Brain | Field of view 240 mm wide, 1.00 mm slice spacing | Slice index 69
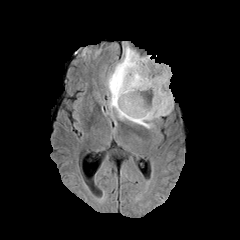
FLAIR MR.
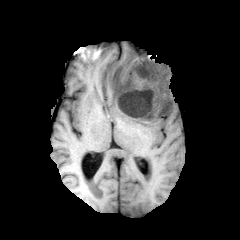
T1-weighted MR image.
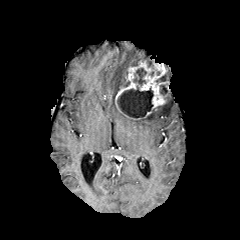
Post-contrast T1-weighted MRI.
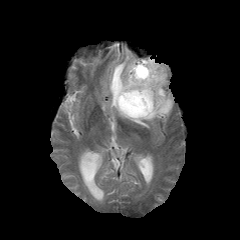
T2-weighted MR of the same slice.
Findings:
• enhancing tumor: [115,59,171,120]
• edema: [146,96,172,123], [104,46,150,128]
• non-enhancing tumor core: [160,85,167,95], [134,68,146,85], [117,86,153,117]